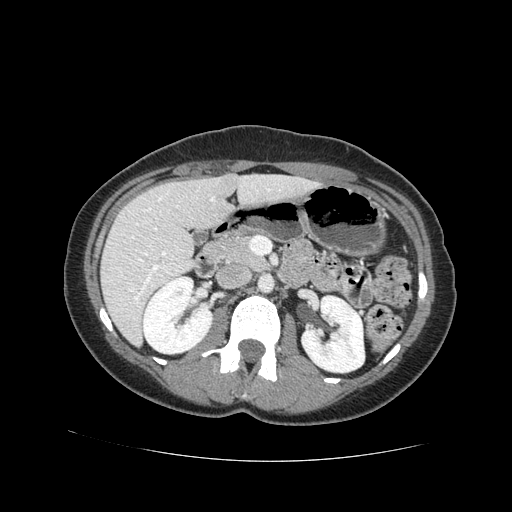

512x512 px; CT image

Pancreas: bounding box <bbox>205, 234, 266, 270</bbox>.